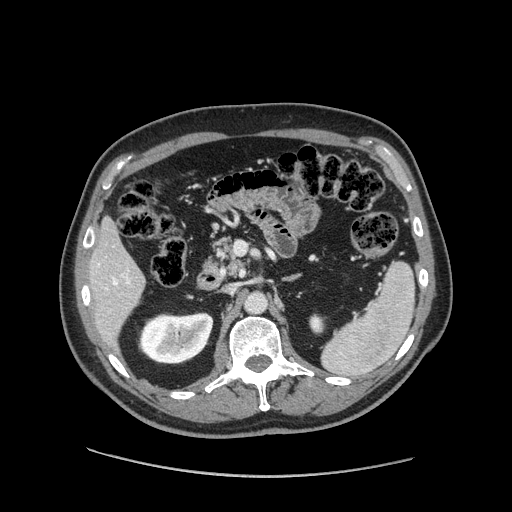
512x512 | Abdomen | Computed tomography

<segmentation>
  <pancreas>box(206, 238, 240, 274)</pancreas>
</segmentation>